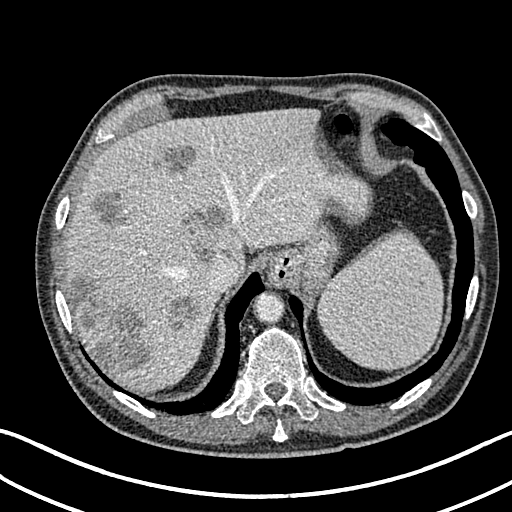

CT slice

The liver lies within 64 109 367 388. 5 hepatic lesion regions appear at 163 145 198 177, 168 293 198 332, 184 206 226 263, 91 193 131 234, 70 277 149 371.